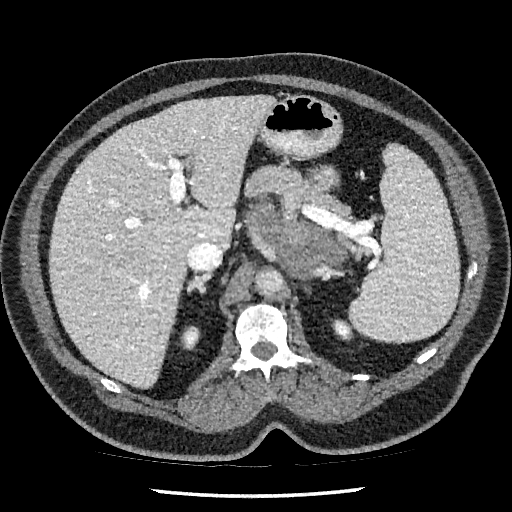
CT, Abdomen

Segmented structures:
* kidney: [185,329,197,346], [336,322,348,337]
* liver: [49,96,273,386]